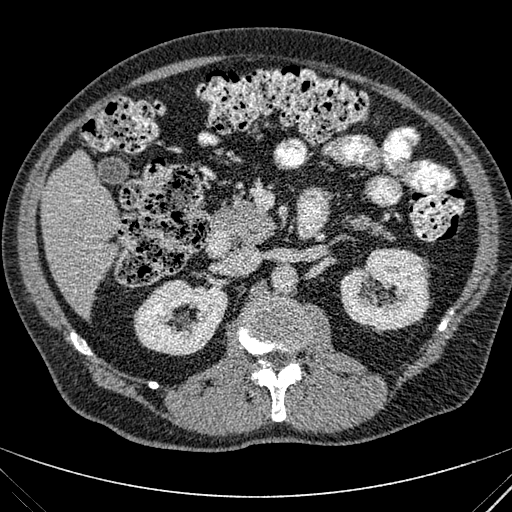 Computed tomography

The liver is at <box>42,153,118,318</box>. 2 kidney regions appear at <box>134,278,227,354</box>, <box>341,249,428,329</box>.